CT slice | Field of view 434 mm wide, 1.00 mm slice spacing

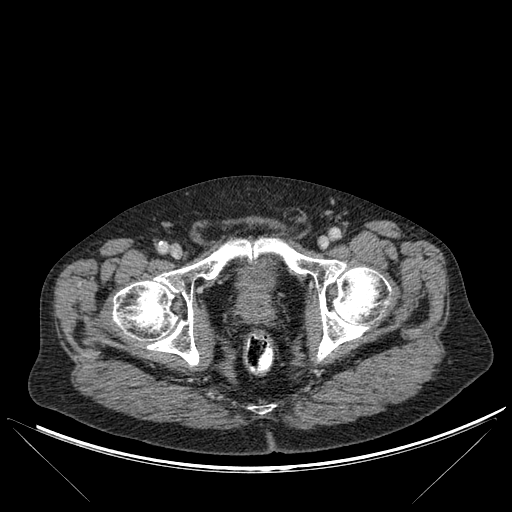

2 bone regions are located at (left=251, top=404, right=274, bottom=413), (left=112, top=238, right=390, bottom=365).